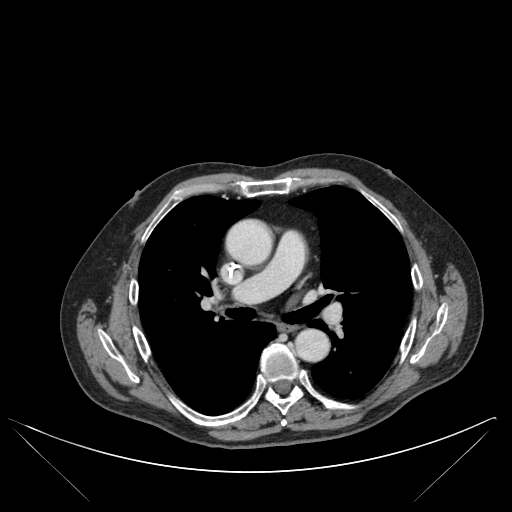

CT; 512x512 px; Thorax
Lung: bounding box rect(283, 185, 410, 398); rect(139, 196, 275, 415).
Bone: bounding box rect(410, 305, 447, 362); rect(411, 265, 422, 288); rect(133, 327, 149, 360); rect(143, 208, 164, 239); rect(170, 344, 352, 425); rect(237, 178, 292, 196); rect(401, 320, 415, 359); rect(266, 386, 302, 414); rect(129, 280, 138, 303); rect(99, 331, 138, 382); rect(372, 198, 397, 222).